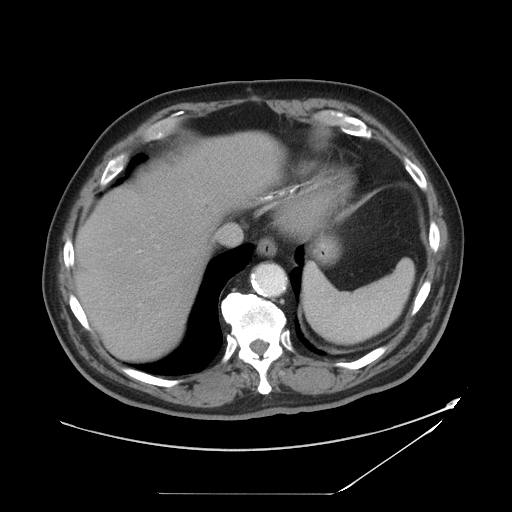
Computed tomography | Image size 512x512
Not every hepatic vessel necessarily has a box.
hepatic_vessel:
  - left=157, top=246, right=158, bottom=247
  - left=148, top=337, right=151, bottom=337
  - left=138, top=303, right=140, bottom=305
  - left=119, top=249, right=121, bottom=250
  - left=137, top=250, right=140, bottom=252
  - left=131, top=238, right=134, bottom=239